FLAIR MRI.
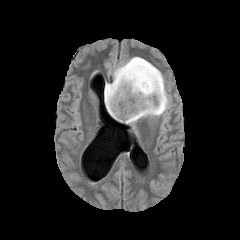
T1-weighted MRI.
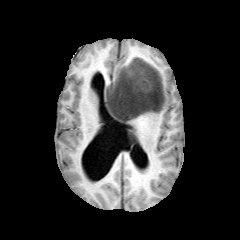
Post-contrast T1-weighted magnetic resonance.
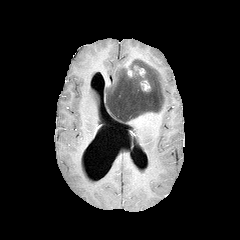
T2-weighted magnetic resonance.
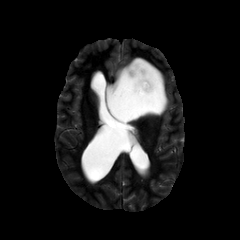
edema:
  - 105:55:170:131
enhancing_tumor:
  - 140:79:150:91
  - 126:65:145:77
non-enhancing_tumor_core:
  - 104:59:164:123